Slice index 322. CT. Field of view 432x432 mm.
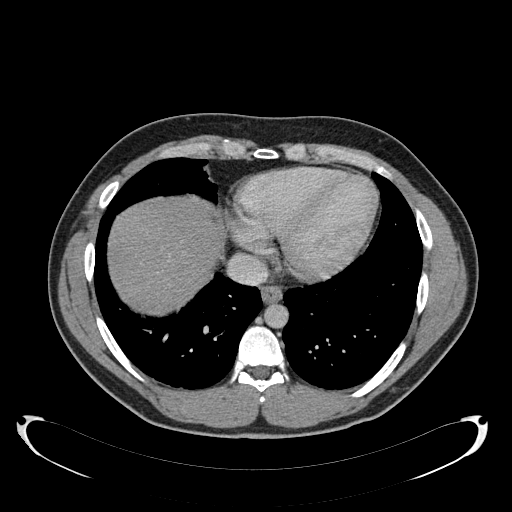

Annotated regions:
* liver: [x1=110, y1=199, x2=221, y2=311]